Image width 200 mm, Prostate, 320x320 px
T2-weighted MR image.
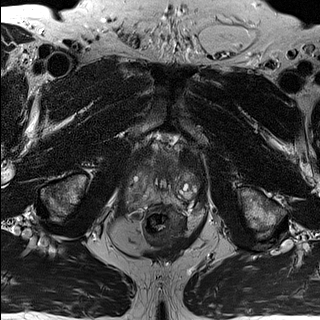
ADC magnetic resonance.
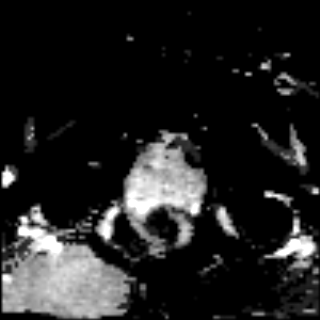
The prostate transition zone is located at x1=126 y1=155 x2=195 y2=206.